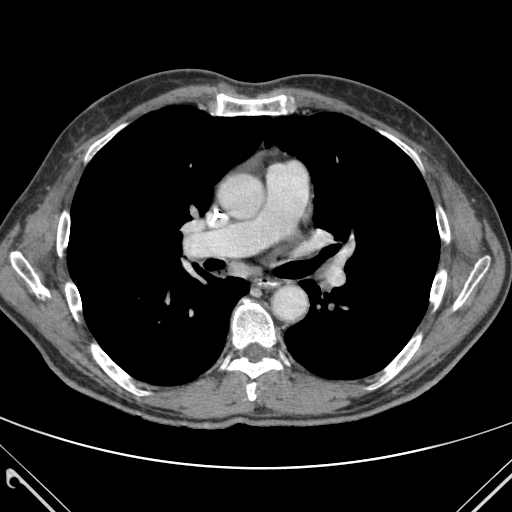

CT slice
Bone: bounding box rect(91, 345, 147, 395); rect(212, 94, 295, 115); rect(11, 252, 49, 296); rect(65, 283, 81, 319); rect(436, 208, 449, 241); rect(232, 299, 275, 348); rect(430, 270, 446, 308); rect(221, 358, 282, 378); rect(380, 131, 418, 160); rect(381, 335, 421, 383); rect(85, 124, 125, 158); rect(246, 383, 255, 400); rect(57, 212, 69, 255); rect(453, 257, 489, 309).
Lung: bounding box rect(67, 105, 439, 385).